CT scan slice. 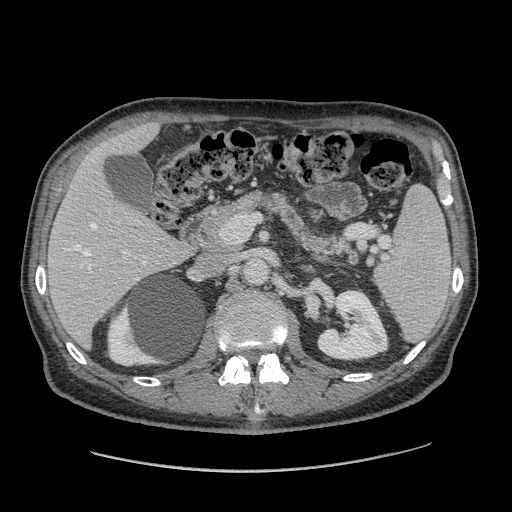 2 pancreas regions are located at (left=279, top=205, right=356, bottom=260), (left=201, top=192, right=270, bottom=253). The pancreatic tumor appears at (left=270, top=193, right=287, bottom=214).